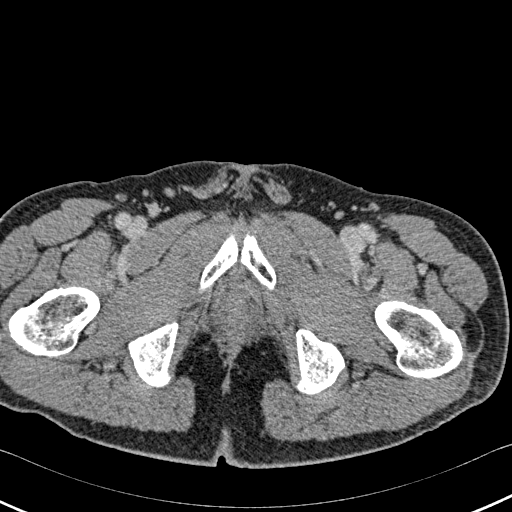 CT image, 512x512 px

bone: 1, 287, 99, 355; 375, 301, 462, 377; 296, 329, 344, 393; 129, 322, 178, 386; 199, 236, 237, 292; 241, 235, 275, 289